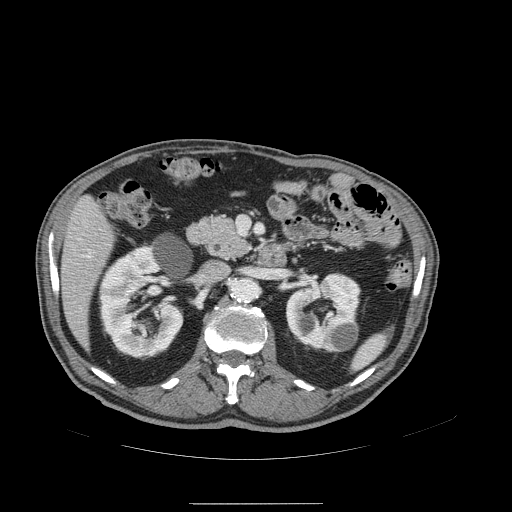 CT scan slice. 512x512 px.
Segmented structures:
• pancreas: 199, 214, 252, 263